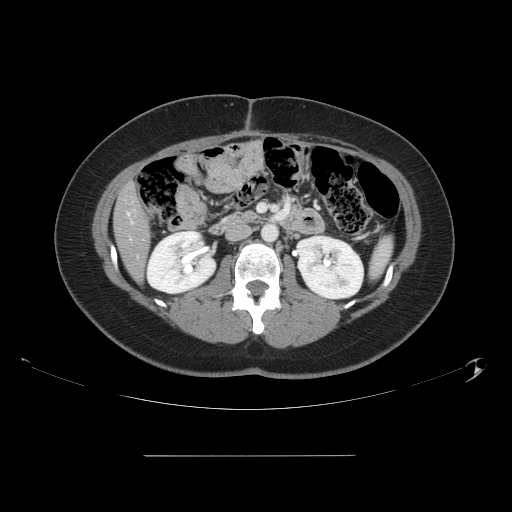
CT, Abdomen

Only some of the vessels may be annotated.
{"hepatic_vessel": ["region(127, 213, 129, 214)"]}